Hippocampus. MR image.
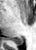

The posterior hippocampus lies within [12, 38, 22, 44].